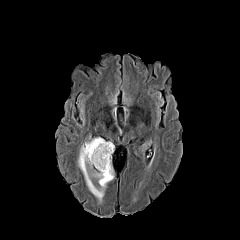
FLAIR MR image.
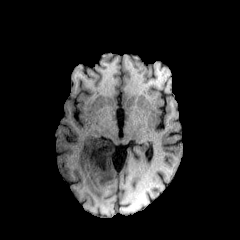
Same slice, T1-weighted MR.
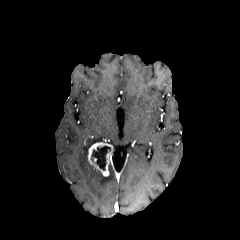
Same slice, post-contrast T1-weighted MR image.
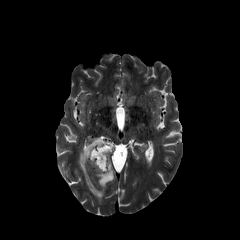
T2-weighted MR of the same slice.
Brain; Image size 240x240
The enhancing tumor appears at region(88, 142, 112, 177). The edema appears at region(77, 136, 113, 201). The non-enhancing tumor core lies within region(92, 145, 110, 170).